Field of view 36 mm wide, 1.00 mm slice spacing, Slice 22 of 36, Hippocampus, 36x49, MRI slice 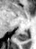 Posterior hippocampus: bounding box [15,32,27,42].